FLAIR MR image.
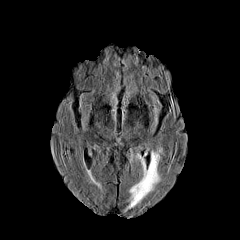
T1-weighted magnetic resonance.
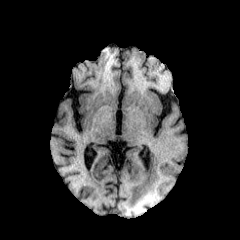
Post-contrast T1-weighted MRI.
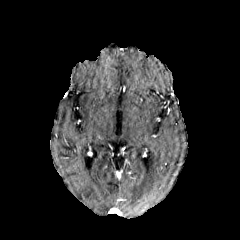
T2-weighted MR.
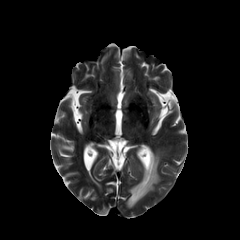
Brain
Edema — box=[127, 149, 162, 210].